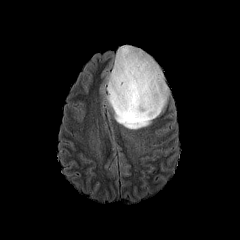
FLAIR MR image.
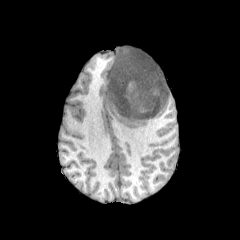
T1-weighted MR.
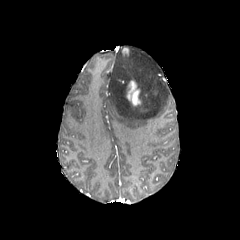
Post-contrast T1-weighted MR image.
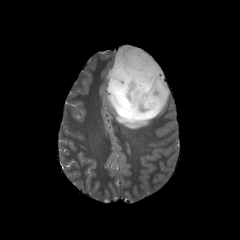
T2-weighted magnetic resonance.
240x240. Brain.
Enhancing tumor: {"x1": 121, "y1": 48, "x2": 130, "y2": 55}, {"x1": 126, "y1": 78, "x2": 143, "y2": 106}.
Edema: {"x1": 108, "y1": 45, "x2": 169, "y2": 129}.